Computed tomography | Slice 89/113

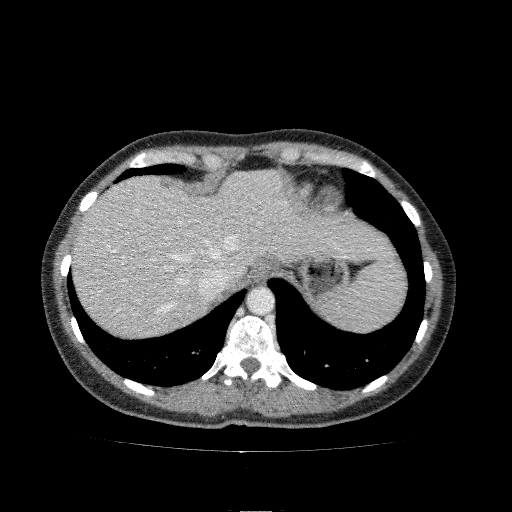

liver:
  - (x1=74, y1=170, x2=391, y2=336)